512x512, CT scan slice, Abdomen
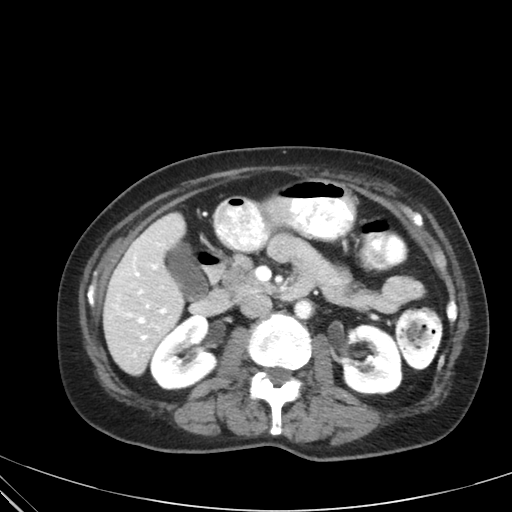 pancreas: x1=223, y1=257, x2=259, y2=289